Slice 123 of 155.
FLAIR magnetic resonance.
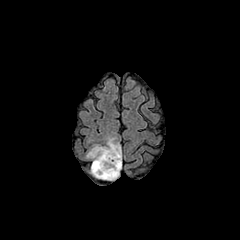
T1-weighted MR image.
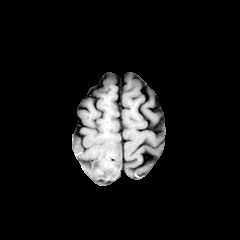
Post-contrast T1-weighted MR image.
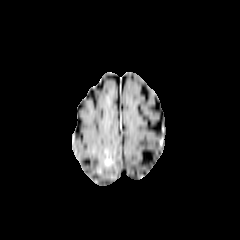
T2-weighted MR image.
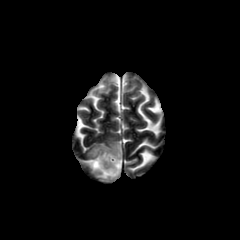
<segmentation>
  <non-enhancing_tumor_core>x1=92 y1=148 x2=115 y2=172</non-enhancing_tumor_core>
  <edema>x1=86 y1=136 x2=121 y2=180</edema>
</segmentation>